CT slice | Slice 25/32 | Field of view 347x347 mm

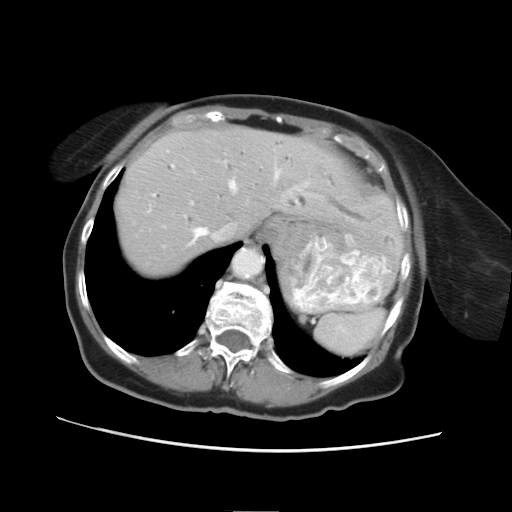

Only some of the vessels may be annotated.
hepatic vessel: bbox=[191, 223, 236, 243]; bbox=[230, 181, 235, 188]; bbox=[275, 172, 278, 177]